Image size 512x512. Liver. Image width 408 mm. Computed tomography. 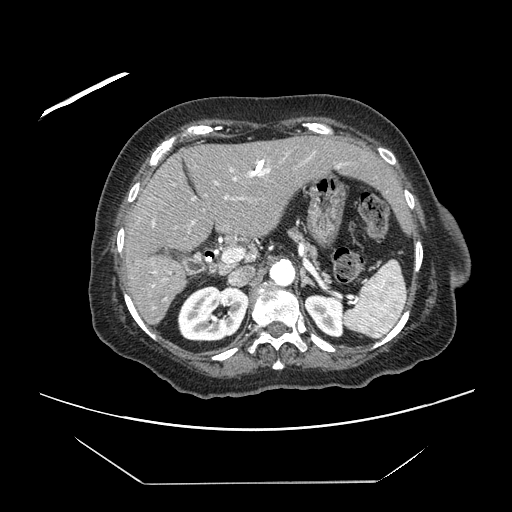 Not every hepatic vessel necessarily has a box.
The hepatic vessel lies within left=223, top=249, right=243, bottom=262.